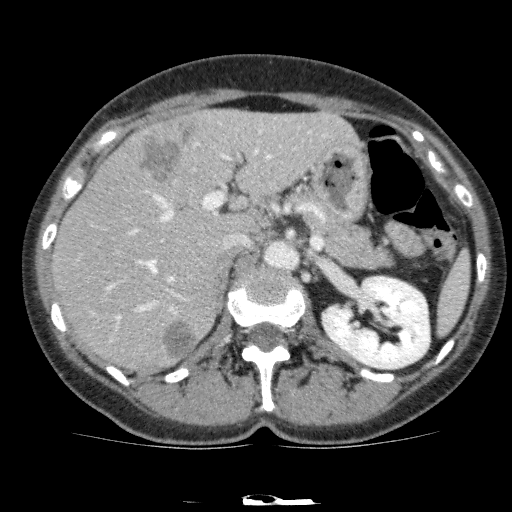
Computed tomography. Abdomen. Annotated regions:
- liver: (51,109,361,372)
- kidney: (323,276,429,368)
- hepatic lesion: (137,118,197,183), (162,319,197,361)